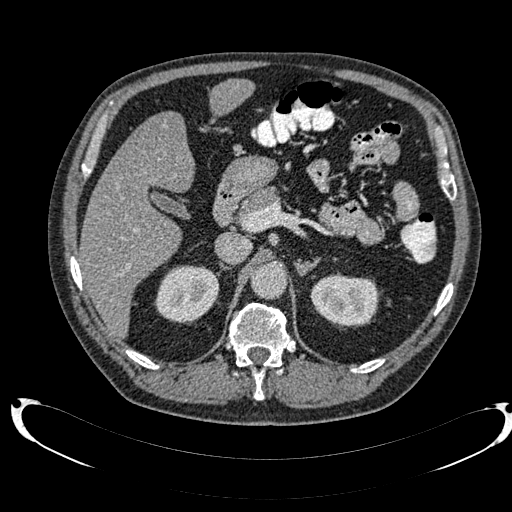 512x512 px | CT image

2 liver regions are bounded by <bbox>210, 79, 254, 114</bbox>, <bbox>80, 115, 194, 338</bbox>. The focal liver lesion is located at <bbox>150, 113, 183, 139</bbox>. 2 kidney regions are located at <bbox>155, 266, 218, 322</bbox>, <bbox>311, 274, 378, 325</bbox>.